Slice 113/155
FLAIR MRI.
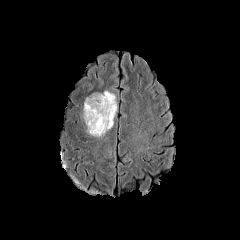
T1-weighted MR.
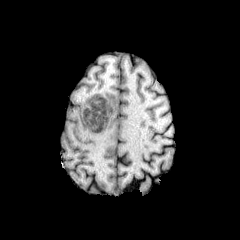
Post-contrast T1-weighted MR image.
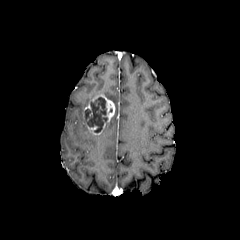
T2-weighted MRI.
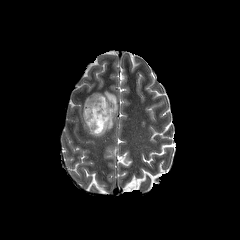
non-enhancing tumor core: [x1=84, y1=96, x2=108, y2=133] | edema: [x1=84, y1=92, x2=102, y2=107], [x1=102, y1=114, x2=114, y2=133], [x1=104, y1=90, x2=116, y2=113] | enhancing tumor: [x1=87, y1=125, x2=102, y2=135], [x1=100, y1=94, x2=114, y2=122]